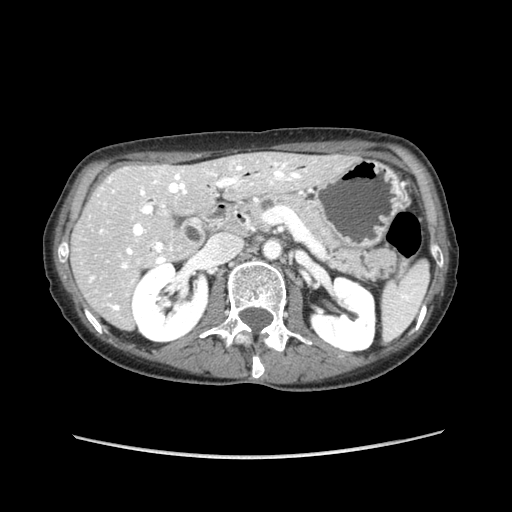
CT | Image size 512x512
pancreas: [227, 191, 392, 280]